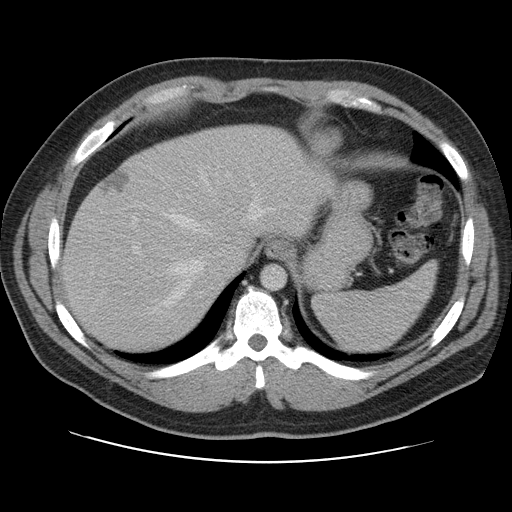

CT
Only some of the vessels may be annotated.
13 hepatic vessel regions are located at 154 307 156 308, 248 202 265 219, 173 263 184 272, 254 231 258 235, 176 191 179 196, 130 224 136 227, 163 280 190 306, 225 172 229 176, 191 259 202 272, 218 203 219 206, 132 241 139 253, 266 207 274 210, 199 170 208 184. The liver tumor appears at 102 171 129 193.